Image size 512x512 | Slice 78/105 | CT image
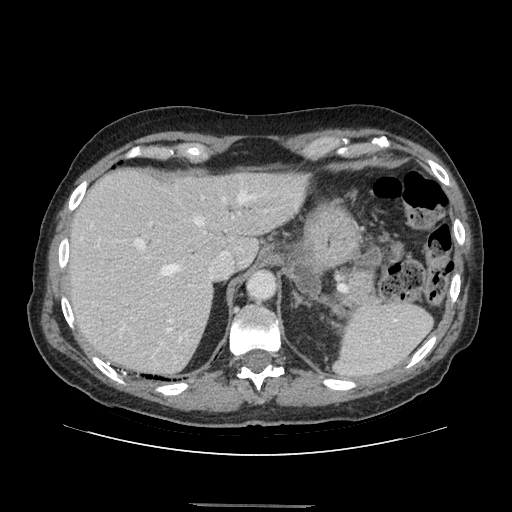

The pancreas appears at 348:269:373:303.